CT image | Liver | Image size 512x512

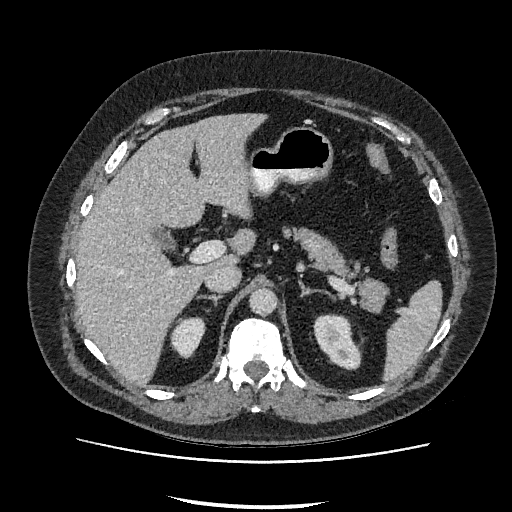
kidney: (x1=315, y1=316, x2=359, y2=367), (x1=173, y1=319, x2=203, y2=354) | liver: (x1=76, y1=115, x2=265, y2=384)